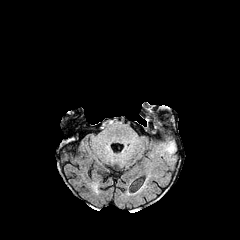
FLAIR MR image.
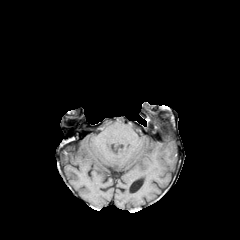
Same slice, T1-weighted MR image.
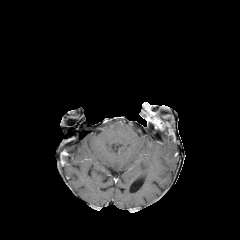
Same slice, post-contrast T1-weighted MRI.
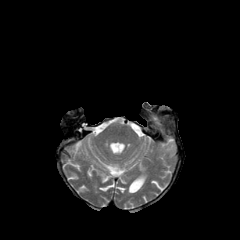
T2-weighted MR.
Head
{"edema": ["x1=160, y1=140, x2=175, y2=153"]}